Image size 512x512 | CT

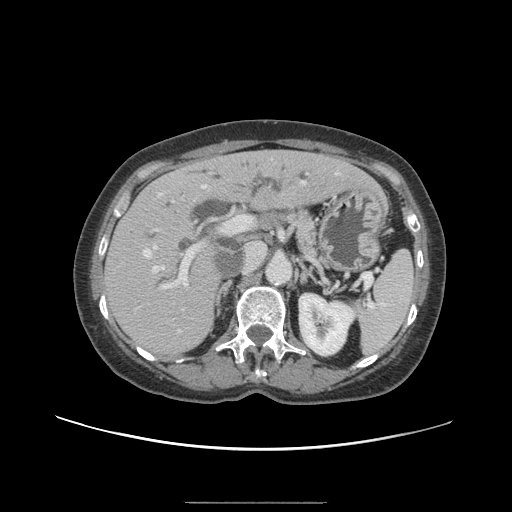 The pancreas lies within (286,209,318,256).